FLAIR magnetic resonance.
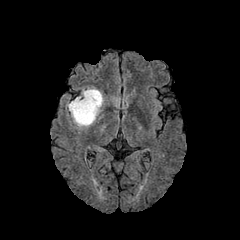
T1-weighted MR.
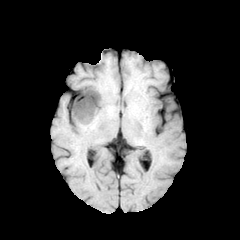
Post-contrast T1-weighted MR image.
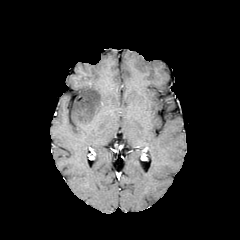
T2-weighted magnetic resonance.
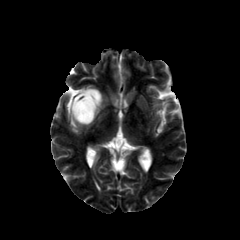
Head.
{
  "edema": [
    "l=67, t=87, r=103, b=126"
  ]
}